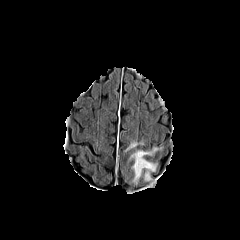
FLAIR MRI.
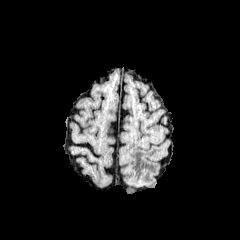
T1-weighted MRI.
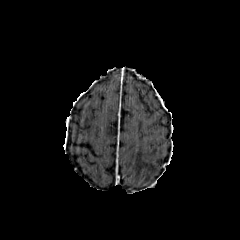
Same slice, post-contrast T1-weighted MRI.
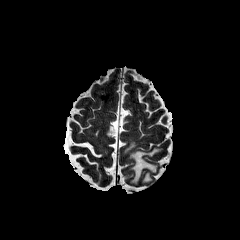
T2-weighted MR image.
240x240
Edema at bbox(129, 147, 161, 186); bbox(124, 142, 142, 151).